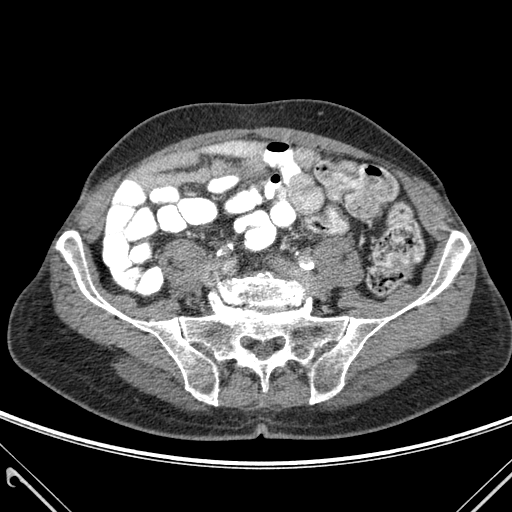

CT
bone: 56,231,470,405